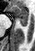
Medial temporal lobe | MRI
The posterior hippocampus is bounded by [20, 23, 27, 25]. The anterior hippocampus is bounded by [8, 6, 28, 22].